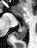
Hippocampus | MR image

{"posterior_hippocampus": ["l=12, t=24, r=27, b=40"]}